CT 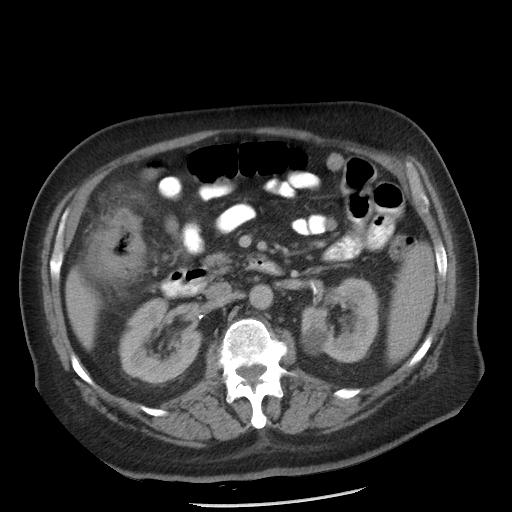 {
  "colon_tumor": [
    "97:209:144:274"
  ]
}